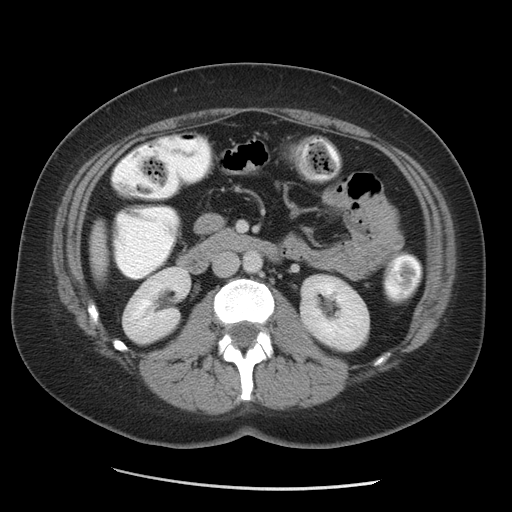
CT slice
Kidney: bounding box [124,268,189,342], [301,276,368,349].
Liver: bounding box [92,226,105,271].